CT image. Field of view 420x420 mm. 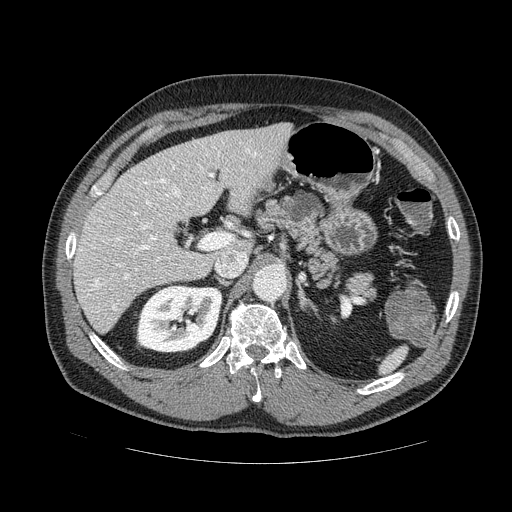 Pancreatic tumor at left=288, top=192, right=320, bottom=224.
Pancreas at left=253, top=190, right=377, bottom=302.